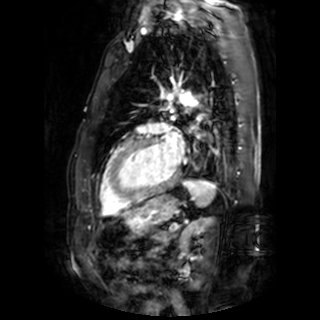
320x320; MR image
The left atrium is at 159:122:184:163.